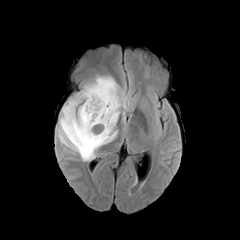
FLAIR magnetic resonance.
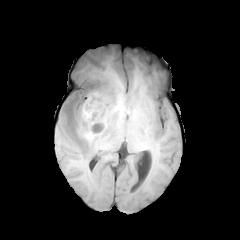
T1-weighted magnetic resonance of the same slice.
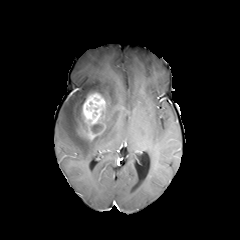
Same slice, post-contrast T1-weighted MRI.
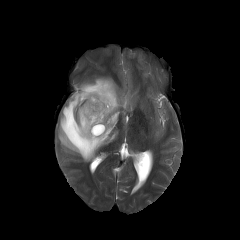
T2-weighted MR of the same slice.
Brain
The edema is located at <bbox>55, 76, 133, 161</bbox>. The non-enhancing tumor core is bounded by <bbox>84, 118, 104, 134</bbox>. 2 enhancing tumor regions are located at <bbox>83, 93, 105, 125</bbox>, <bbox>87, 128, 96, 139</bbox>.